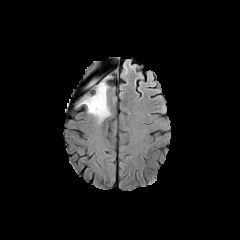
FLAIR MR image.
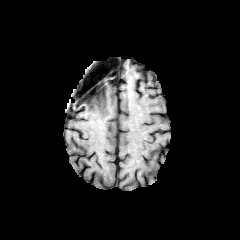
T1-weighted MR of the same slice.
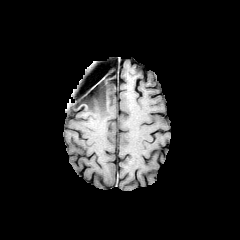
Post-contrast T1-weighted MRI.
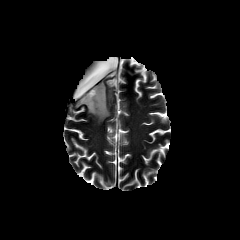
Same slice, T2-weighted magnetic resonance.
Image size 240x240, Brain
non-enhancing tumor core: 88,85,101,95 | edema: 79,80,112,121